Abdomen; Slice 39/85; CT image; Image size 512x512
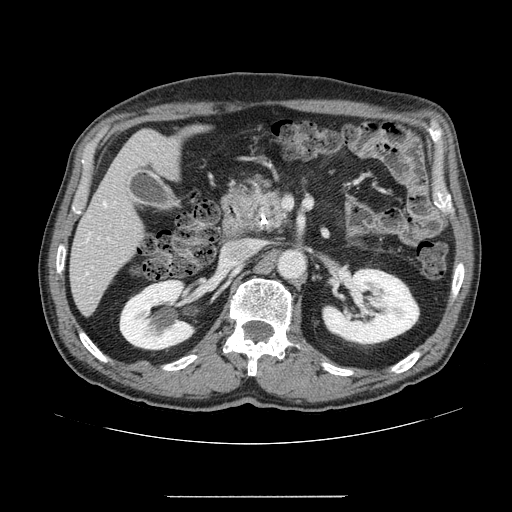

The pancreas is bounded by box(243, 186, 290, 235).